MRI. Field of view 400x400 mm. 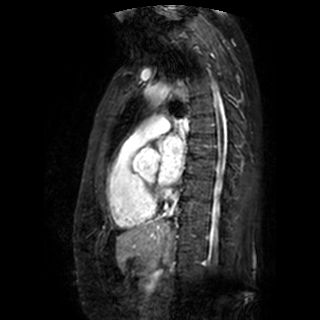 The left atrium appears at region(159, 136, 183, 184).